Abdomen, Slice index 98, Computed tomography
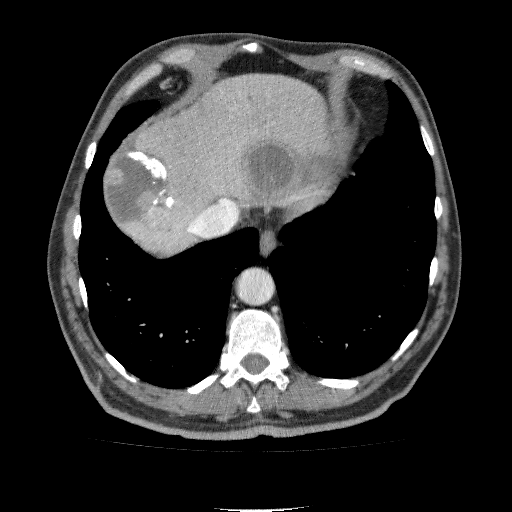
{
  "hepatic_lesion": [
    "l=104, t=144, r=179, b=229",
    "l=237, t=138, r=333, b=202"
  ],
  "liver": [
    "l=123, t=75, r=342, b=258"
  ]
}